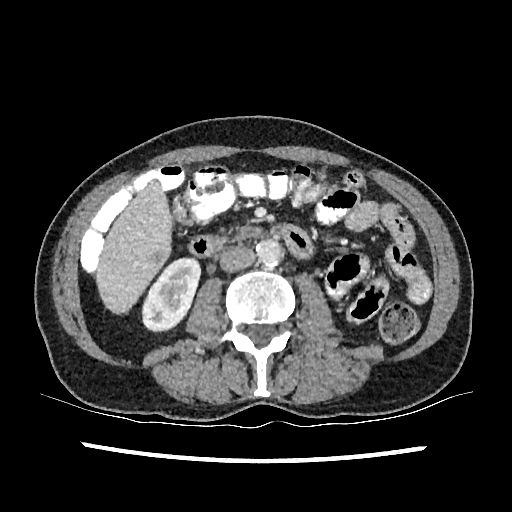

CT scan slice.

<segmentation>
  <focal_liver_lesion>bbox(153, 252, 162, 263)</focal_liver_lesion>
  <kidney>bbox(143, 259, 200, 330)</kidney>
  <liver>bbox(97, 178, 169, 312)</liver>
</segmentation>